FLAIR MR.
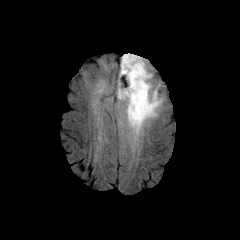
T1-weighted MR image.
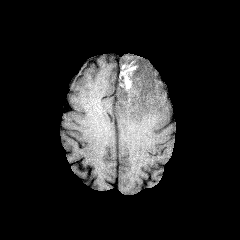
Post-contrast T1-weighted MR.
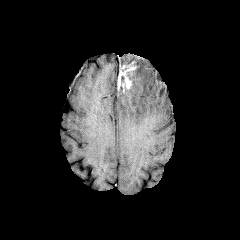
T2-weighted MRI.
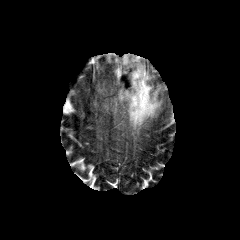
• edema: (left=116, top=53, right=163, bottom=143)
• non-enhancing tumor core: (left=126, top=70, right=137, bottom=80), (left=120, top=56, right=137, bottom=67), (left=118, top=74, right=129, bottom=92)
• enhancing tumor: (left=118, top=62, right=135, bottom=87), (left=125, top=76, right=131, bottom=87)